FLAIR MRI.
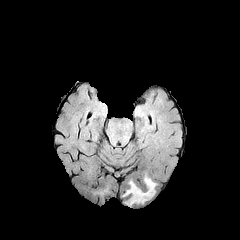
T1-weighted magnetic resonance.
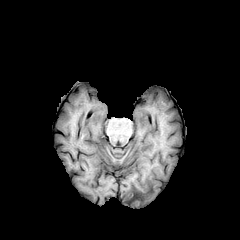
Post-contrast T1-weighted MRI.
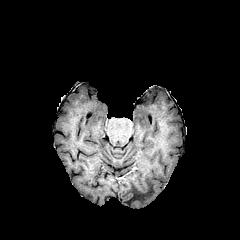
T2-weighted magnetic resonance.
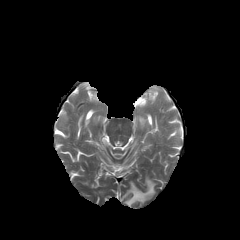
240x240.
The edema lies within box(122, 177, 155, 206).